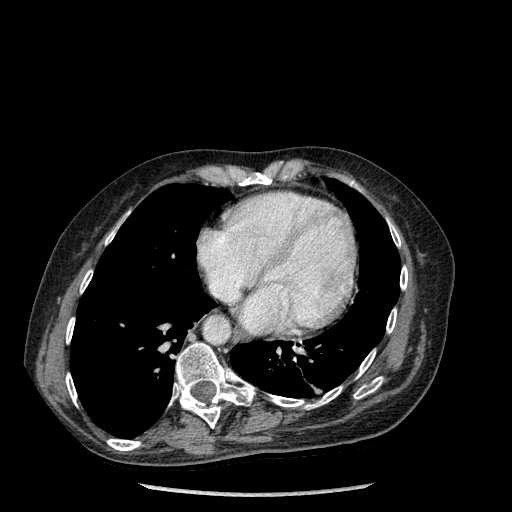

Chest, CT scan slice
lung:
  - 70, 184, 231, 438
  - 230, 179, 400, 398
bone:
  - 105, 211, 129, 244
  - 267, 386, 342, 409
  - 237, 171, 272, 185
  - 80, 270, 92, 293
  - 107, 439, 140, 450
  - 65, 373, 77, 406
  - 400, 266, 407, 289
  - 386, 308, 396, 333
  - 66, 317, 74, 343
  - 169, 342, 255, 428
  - 387, 218, 400, 247
  - 356, 349, 375, 378
  - 353, 376, 383, 399